Brain | Slice 102/155
FLAIR MRI.
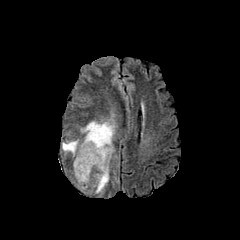
T1-weighted MR image.
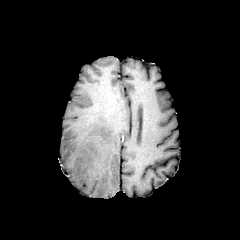
Post-contrast T1-weighted magnetic resonance.
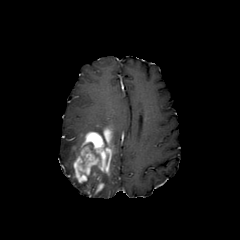
T2-weighted magnetic resonance.
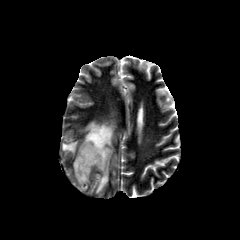
Enhancing tumor at {"x1": 73, "y1": 127, "x2": 113, "y2": 182}.
Non-enhancing tumor core at {"x1": 81, "y1": 142, "x2": 98, "y2": 156}, {"x1": 90, "y1": 165, "x2": 100, "y2": 174}.
Edema at {"x1": 81, "y1": 119, "x2": 115, "y2": 144}, {"x1": 62, "y1": 139, "x2": 81, "y2": 158}, {"x1": 93, "y1": 171, "x2": 109, "y2": 194}.